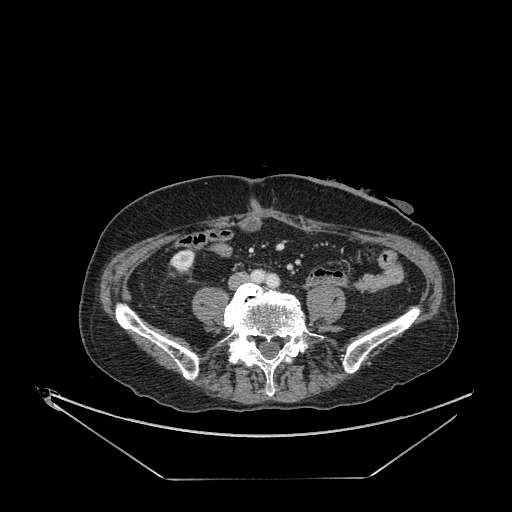 512x512. CT image. Abdomen.

kidney:
  - region(171, 250, 193, 271)